FLAIR magnetic resonance.
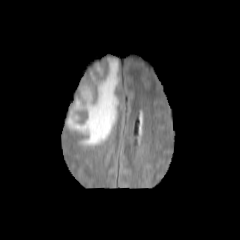
T1-weighted MRI.
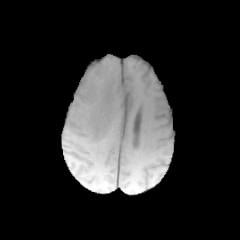
Post-contrast T1-weighted magnetic resonance.
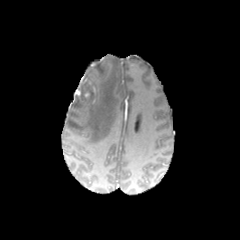
T2-weighted MR image.
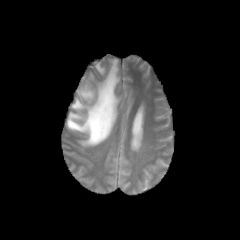
Head
non-enhancing tumor core: x1=75 y1=69 x2=98 y2=108 | edema: x1=67 y1=58 x2=120 y2=146, x1=94 y1=64 x2=104 y2=74